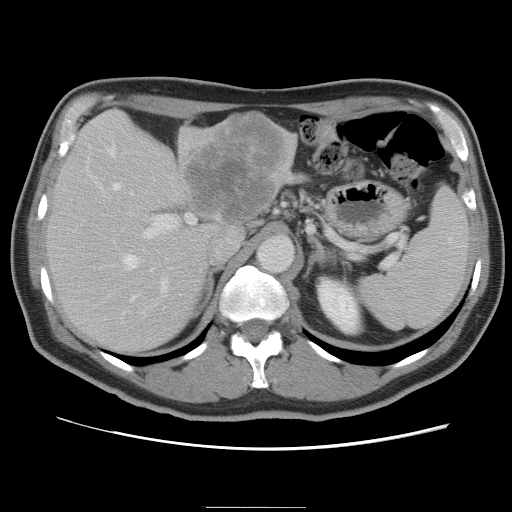
512x512 px, CT scan slice, Abdomen
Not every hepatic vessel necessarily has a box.
<segmentation>
  <hepatic_vessel>left=128, top=212, right=131, bottom=213; left=144, top=214, right=177, bottom=237; left=88, top=170, right=91, bottom=175; left=107, top=145, right=114, bottom=154; left=150, top=267, right=152, bottom=270; left=123, top=254, right=137, bottom=268; left=130, top=191, right=132, bottom=193; left=113, top=183, right=119, bottom=188; left=130, top=295, right=134, bottom=300; left=185, top=213, right=195, bottom=223; left=121, top=316, right=122, bottom=318; left=160, top=279, right=167, bottom=293; left=92, top=176, right=101, bottom=189; left=142, top=310, right=145, bottom=313</hepatic_vessel>
  <liver_tumor>left=185, top=118, right=283, bottom=226</liver_tumor>
</segmentation>